Field of view 404x404 mm. Computed tomography. Lower abdomen. 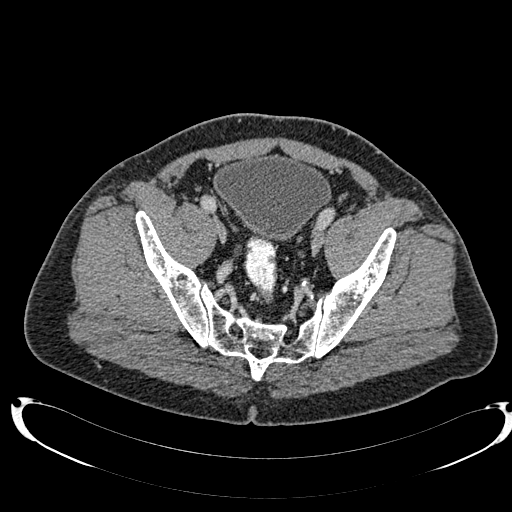 Annotated regions:
• urinary bladder: x1=215 y1=154 x2=331 y2=241